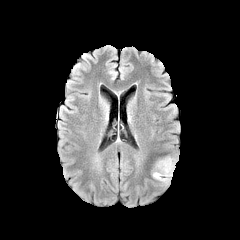
FLAIR magnetic resonance.
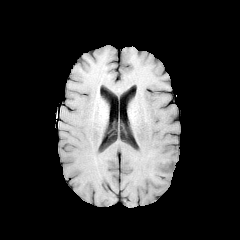
T1-weighted MRI of the same slice.
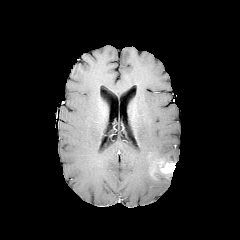
Post-contrast T1-weighted MRI.
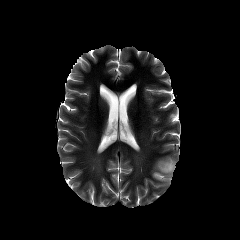
Same slice, T2-weighted MR.
Head | 240x240
The edema is at {"x1": 152, "y1": 156, "x2": 176, "y2": 184}. The enhancing tumor is at {"x1": 160, "y1": 162, "x2": 175, "y2": 173}.